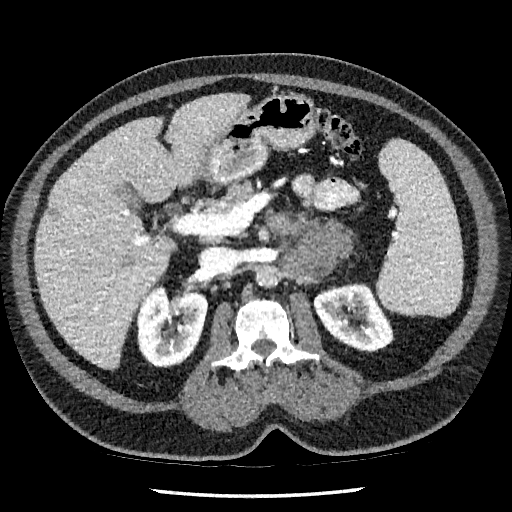

Computed tomography
<segmentation>
  <kidney>x1=138, y1=288, x2=207, y2=365; x1=314, y1=285, x2=392, y2=350</kidney>
  <liver>x1=36, y1=94, x2=248, y2=367</liver>
  <liver_lesion>x1=46, y1=207, x2=56, y2=215; x1=121, y1=257, x2=134, y2=267</liver_lesion>
</segmentation>